CT
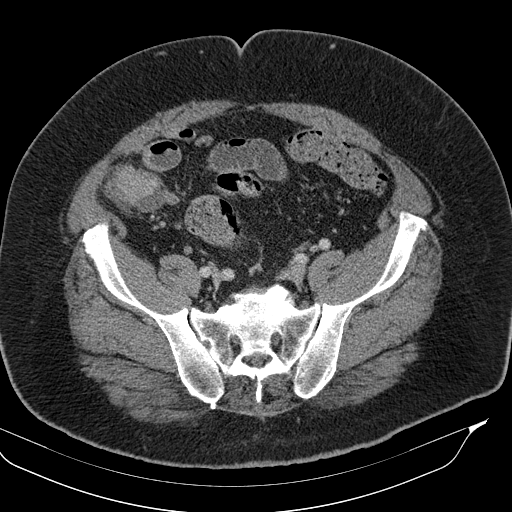

colon tumor: (113, 168, 158, 200)